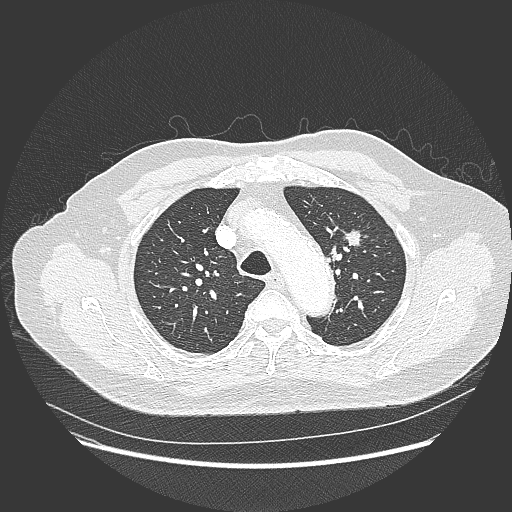 CT image
Lung tumor: bounding box 326,245,336,263; 342,228,374,248.